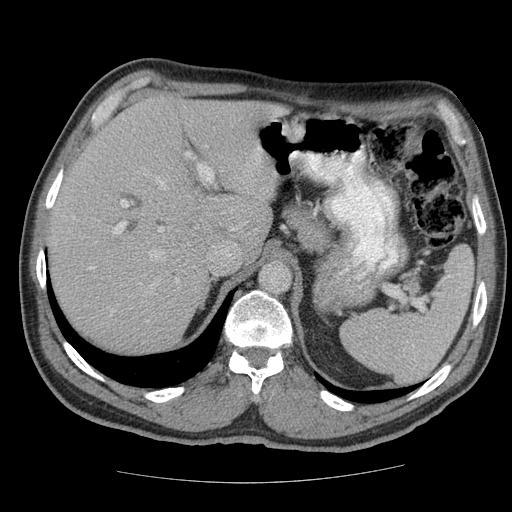

Computed tomography
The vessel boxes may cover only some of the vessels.
• hepatic vessel: bbox=[149, 250, 164, 260]; bbox=[89, 268, 92, 268]; bbox=[192, 158, 194, 159]; bbox=[158, 228, 162, 232]; bbox=[174, 279, 177, 282]; bbox=[145, 320, 147, 322]; bbox=[115, 222, 125, 232]; bbox=[155, 177, 166, 188]; bbox=[111, 311, 113, 313]; bbox=[197, 166, 212, 185]; bbox=[121, 201, 127, 207]; bbox=[184, 153, 190, 156]; bbox=[230, 226, 239, 231]